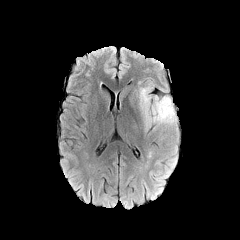
FLAIR MRI.
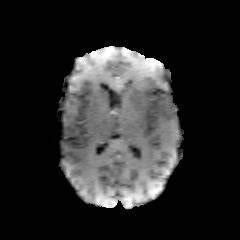
T1-weighted MRI.
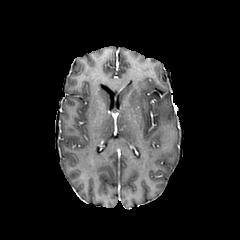
Post-contrast T1-weighted MR image.
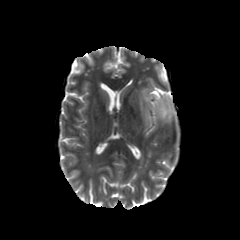
T2-weighted MR.
Head
Edema at x1=138 y1=83 x2=179 y2=143.